CT; Liver; Field of view 421x421 mm; Image size 512x512
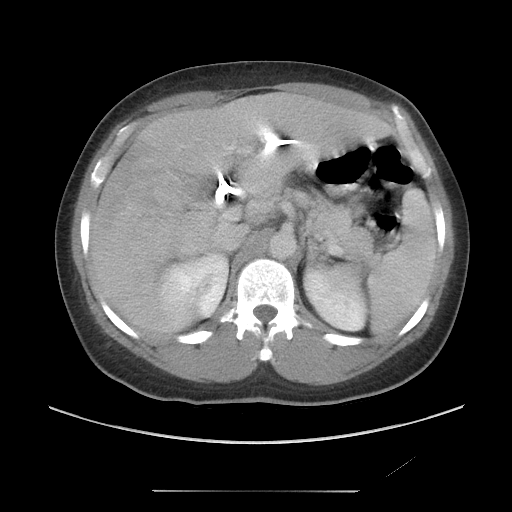 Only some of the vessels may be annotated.
Annotated regions:
• liver tumor: bbox=[95, 141, 204, 227]
• hepatic vessel: bbox=[225, 146, 234, 149]; bbox=[180, 146, 184, 147]